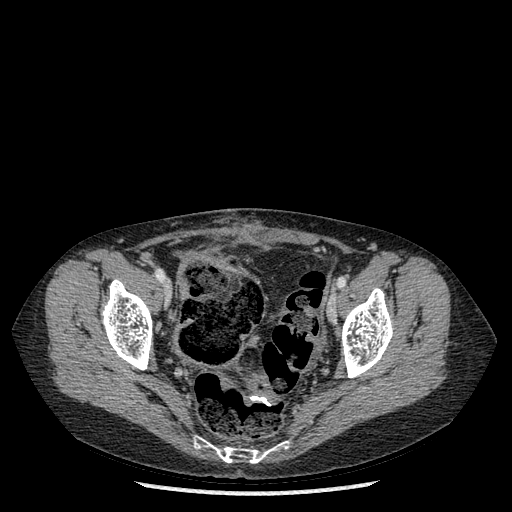 CT slice. Image size 512x512.

* bone: box(101, 279, 152, 370); box(342, 288, 393, 377); box(193, 435, 289, 463)